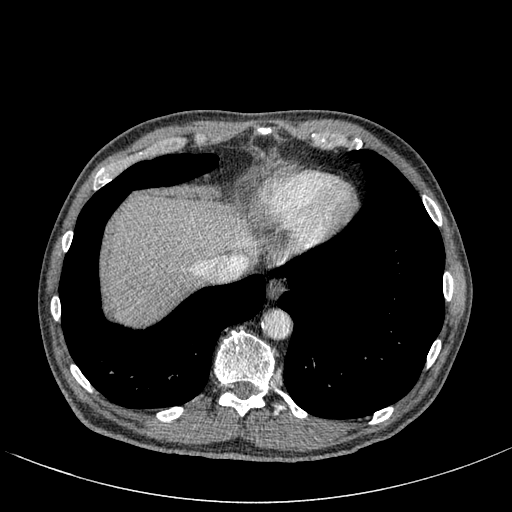 CT slice; Image size 512x512
<segmentation>
  <liver>box=[102, 195, 258, 323]</liver>
</segmentation>